Head. Slice 58/155.
FLAIR MR image.
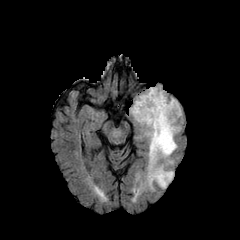
T1-weighted MRI.
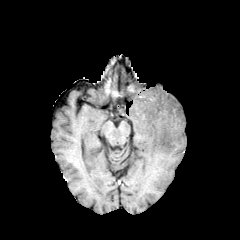
Post-contrast T1-weighted MR.
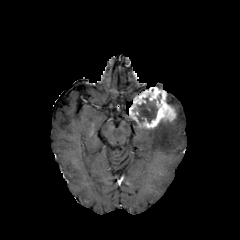
T2-weighted magnetic resonance.
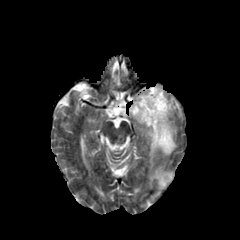
3 edema regions are located at (148, 166, 173, 187), (147, 119, 178, 169), (169, 97, 181, 117). The non-enhancing tumor core is bounded by (137, 98, 156, 122). The enhancing tumor lies within (129, 87, 176, 129).